Slice index 85, Head
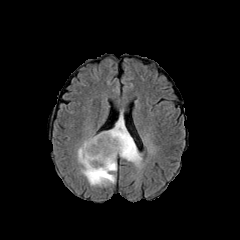
FLAIR magnetic resonance.
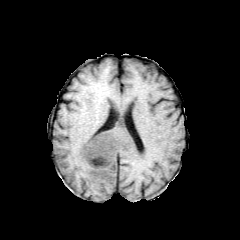
Same slice, T1-weighted MR.
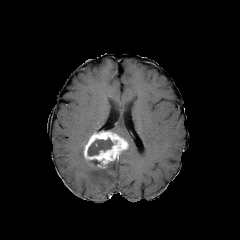
Same slice, post-contrast T1-weighted MR image.
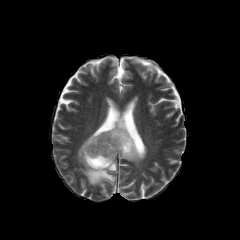
T2-weighted MR image of the same slice.
2 edema regions are bounded by l=111, t=110, r=143, b=166; l=77, t=133, r=117, b=187. The non-enhancing tumor core appears at l=88, t=138, r=112, b=155. The enhancing tumor appears at l=83, t=130, r=129, b=168.